Computed tomography | Liver

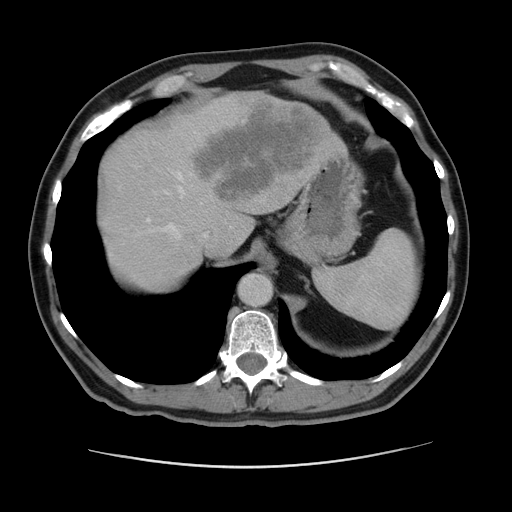

The hepatic lesion appears at [x1=192, y1=99, x2=323, y2=203]. The liver is located at [x1=98, y1=94, x2=326, y2=293].